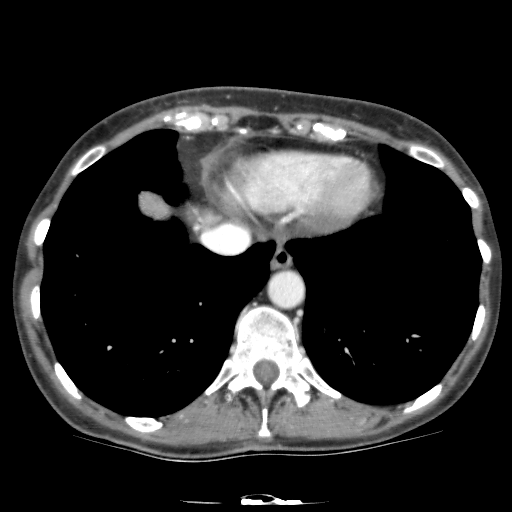
CT
2 liver regions appear at {"x1": 138, "y1": 191, "x2": 172, "y2": 219}, {"x1": 201, "y1": 212, "x2": 220, "y2": 223}.